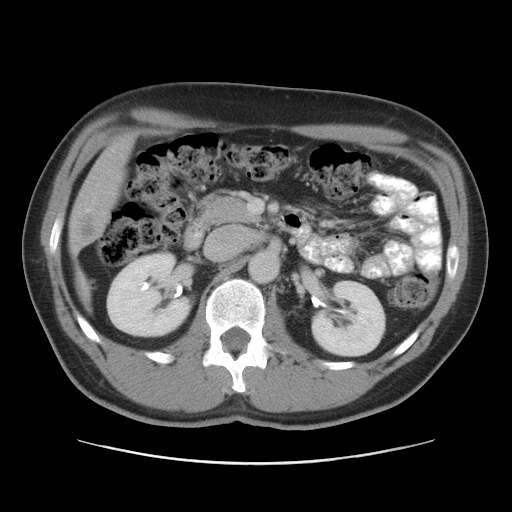
CT slice; 512x512 px
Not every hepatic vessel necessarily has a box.
The liver tumor appears at [70, 212, 99, 242]. The hepatic vessel is at [87, 209, 89, 211].